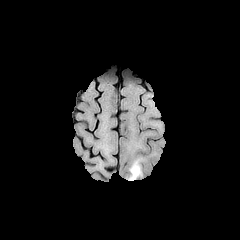
FLAIR MRI.
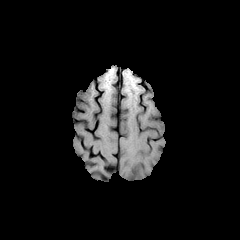
Same slice, T1-weighted MR image.
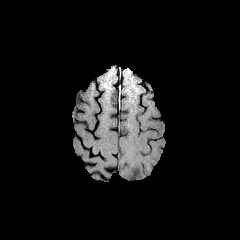
Post-contrast T1-weighted magnetic resonance.
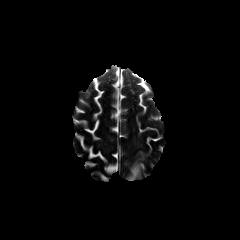
Same slice, T2-weighted MR image.
Brain; 240x240 px
Findings:
- edema: [130, 163, 140, 180]